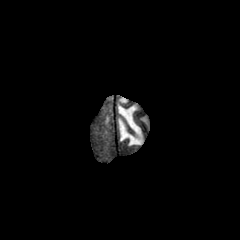
FLAIR MR.
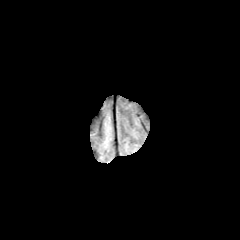
T1-weighted MR of the same slice.
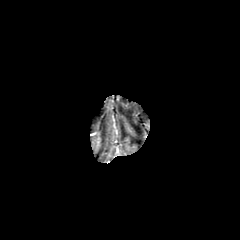
Post-contrast T1-weighted MRI.
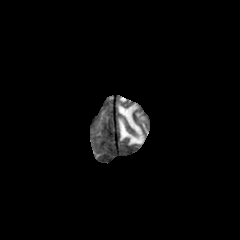
Same slice, T2-weighted MRI.
Brain
Findings:
• edema: box(118, 97, 143, 145)